Abdomen; CT slice 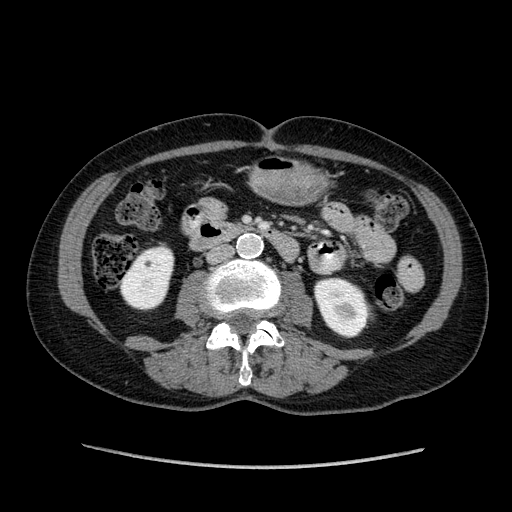

Annotated regions:
* kidney: 121, 248, 172, 308; 315, 279, 367, 335